CT slice. Slice 123/164. 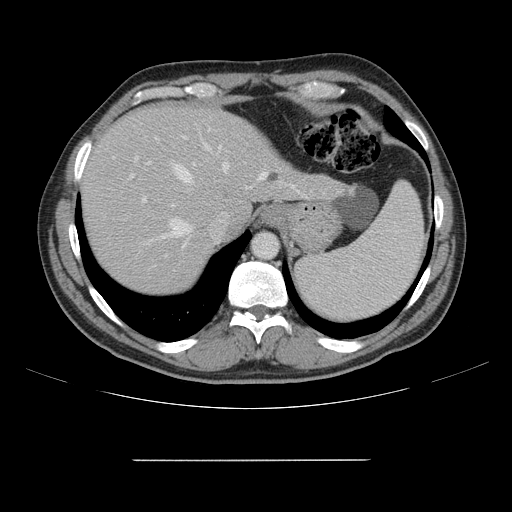

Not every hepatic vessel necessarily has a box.
Hepatic vessel — box(219, 145, 221, 150); box(222, 163, 228, 170); box(130, 174, 133, 177); box(259, 172, 266, 179); box(150, 240, 151, 241); box(161, 219, 190, 238); box(183, 136, 186, 138); box(203, 142, 209, 149); box(246, 186, 251, 188); box(182, 242, 187, 247); box(134, 157, 138, 160); box(143, 197, 145, 201); box(193, 163, 194, 165).
Liver tumor — box(268, 173, 279, 182).